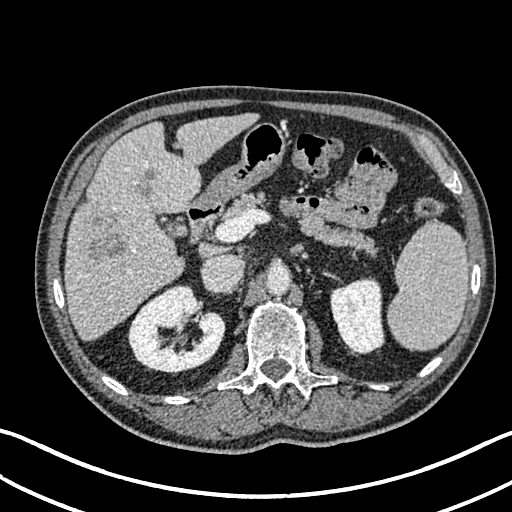

CT slice
2 kidney regions are bounded by bbox(331, 280, 383, 352); bbox(129, 287, 224, 371). The liver lies within bbox(65, 113, 257, 339). 2 focal liver lesion regions appear at bbox(90, 215, 129, 256); bbox(136, 171, 154, 196).